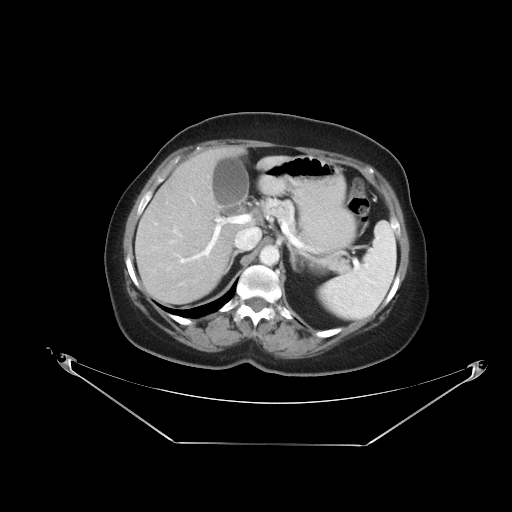

Liver | CT image
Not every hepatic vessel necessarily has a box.
{
  "hepatic_vessel": [
    "bbox=[180, 283, 182, 284]",
    "bbox=[174, 214, 253, 262]",
    "bbox=[235, 226, 259, 249]",
    "bbox=[179, 234, 180, 235]",
    "bbox=[173, 230, 178, 233]",
    "bbox=[192, 198, 194, 201]",
    "bbox=[167, 267, 170, 269]"
  ]
}